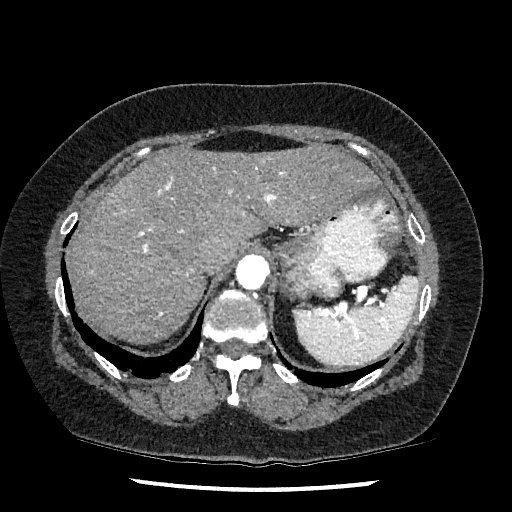
CT | Liver
Segmented structures:
- liver: x1=69 y1=145 x2=380 y2=344